CT, Slice 25/43
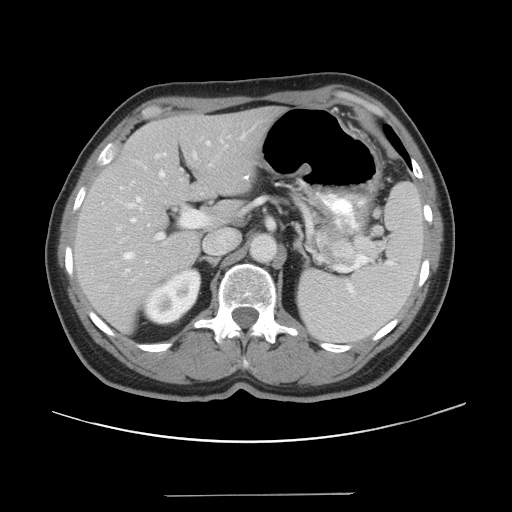
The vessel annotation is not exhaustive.
<segmentation partial="true">
  <hepatic_vessel shown="15" total="22">x1=118 y1=227 x2=121 y2=229, x1=124 y1=197 x2=141 y2=208, x1=193 y1=152 x2=196 y2=158, x1=240 y1=132 x2=245 y2=138, x1=159 y1=171 x2=164 y2=176, x1=206 y1=142 x2=210 y2=144, x1=156 y1=153 x2=165 y2=157, x1=142 y1=165 x2=145 y2=167, x1=139 y1=207 x2=142 y2=210, x1=120 y1=187 x2=125 y2=189, x1=180 y1=208 x2=206 y2=226, x1=131 y1=218 x2=135 y2=221, x1=122 y1=269 x2=129 y2=275, x1=156 y1=233 x2=164 y2=239, x1=124 y1=252 x2=134 y2=259</hepatic_vessel>
</segmentation>